Field of view 240x240 mm
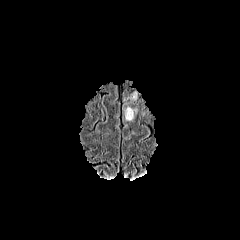
FLAIR MR.
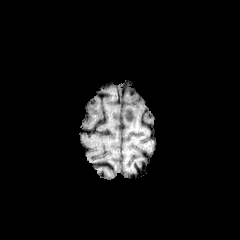
T1-weighted MR image of the same slice.
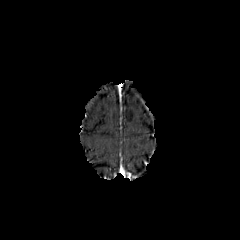
Same slice, post-contrast T1-weighted MRI.
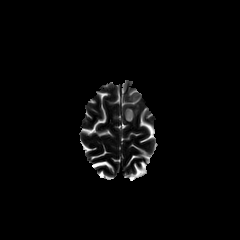
T2-weighted magnetic resonance of the same slice.
The edema appears at [125,106,134,119].